Image size 512x512 | CT scan slice | Slice 52/99 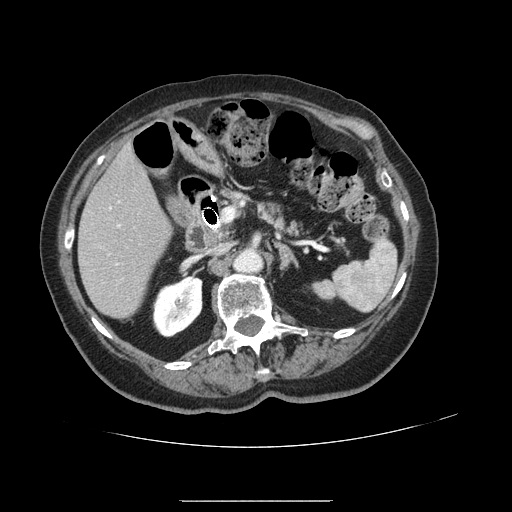

<segmentation>
  <pancreas>(259,199,301,234)</pancreas>
</segmentation>